Field of view 432 mm wide, 1.50 mm slice spacing, CT image

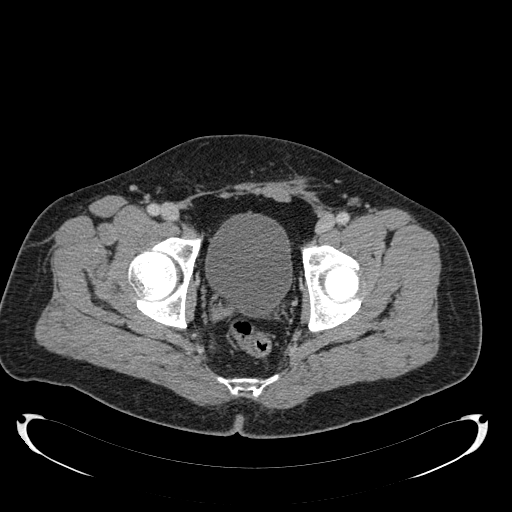
{"urinary_bladder": ["box=[205, 213, 292, 317]"]}